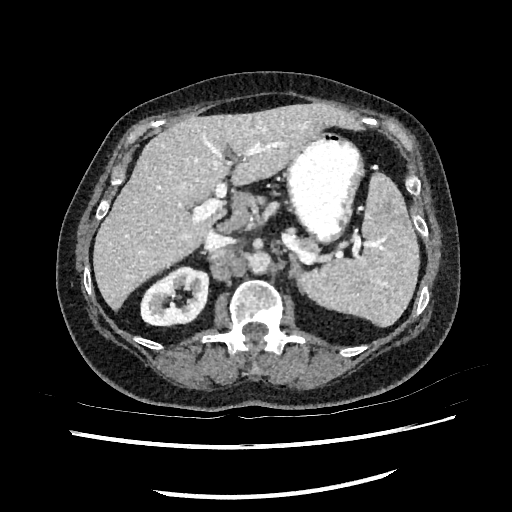
Abdomen | Computed tomography

kidney:
  - 141 267 207 325
liver:
  - 93 102 362 309